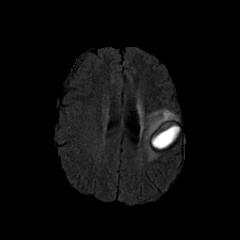
FLAIR MR image.
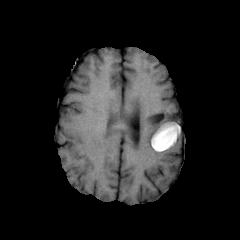
Same slice, T1-weighted MR.
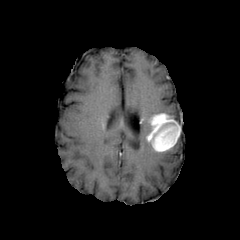
Post-contrast T1-weighted MR.
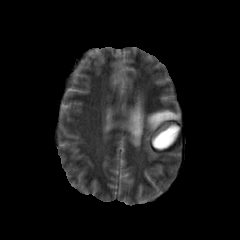
T2-weighted MRI of the same slice.
Head.
<segmentation>
  <enhancing_tumor>rect(146, 113, 179, 149)</enhancing_tumor>
  <edema>rect(136, 94, 174, 160)</edema>
  <non-enhancing_tumor_core>rect(158, 111, 177, 118); rect(158, 120, 176, 131)</non-enhancing_tumor_core>
</segmentation>